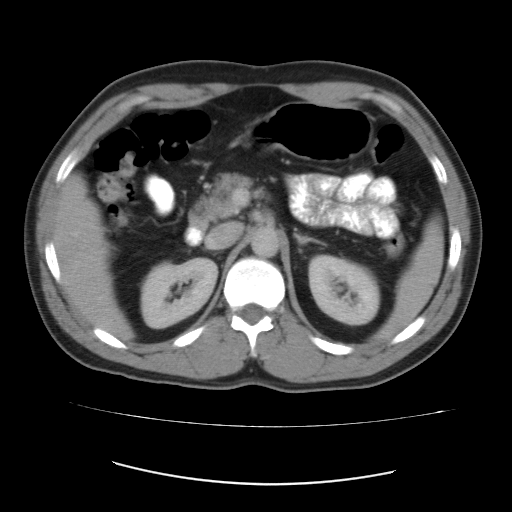

CT image
Findings:
• colon tumor: x1=384 y1=234 x2=405 y2=257